Liver, CT image
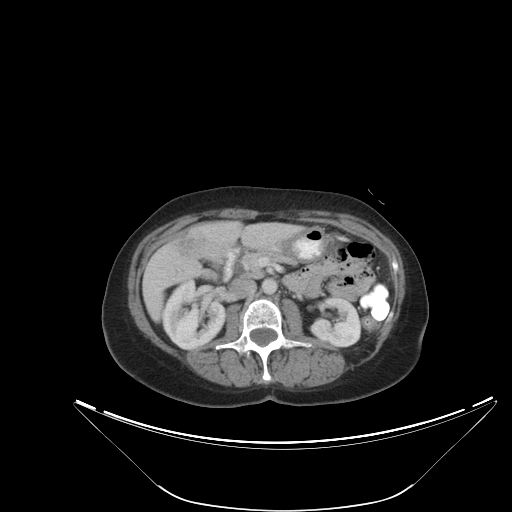
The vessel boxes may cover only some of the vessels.
The liver tumor is at left=175, top=235, right=204, bottom=258.